512x512 | CT scan slice | Abdomen

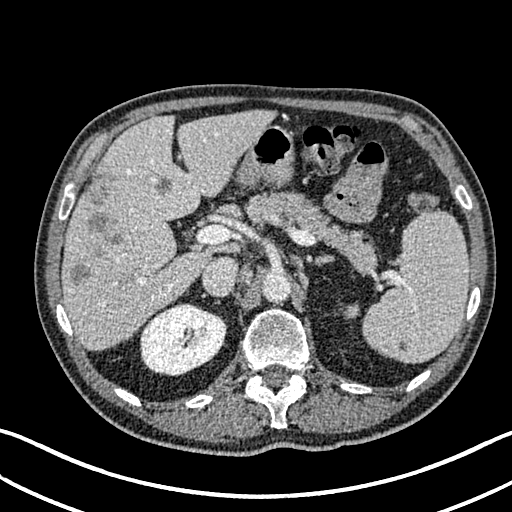

<segmentation>
  <kidney>bbox(141, 305, 225, 374); bbox(349, 307, 356, 315)</kidney>
  <liver>bbox(63, 110, 273, 349)</liver>
  <hepatic_lesion>bbox(107, 234, 123, 244); bbox(88, 213, 118, 232); bbox(154, 176, 171, 195); bbox(71, 265, 91, 284); bbox(85, 174, 114, 205)</hepatic_lesion>
</segmentation>